CT. 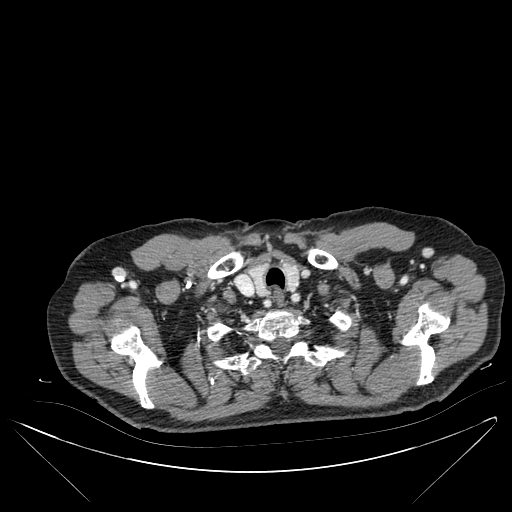 Annotated regions:
• bone: box(112, 326, 160, 408); box(211, 312, 348, 374); box(329, 306, 352, 331); box(308, 249, 336, 269); box(401, 305, 449, 384); box(205, 318, 231, 341); box(208, 252, 242, 278)